Head
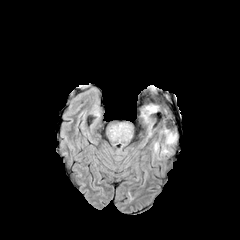
FLAIR MRI.
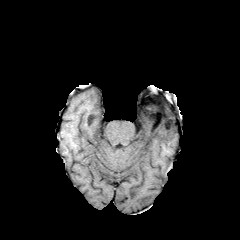
Same slice, T1-weighted magnetic resonance.
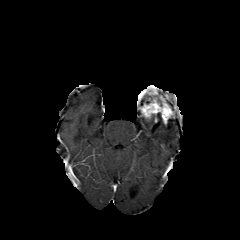
Post-contrast T1-weighted MRI.
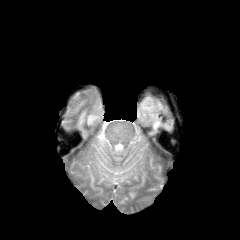
Same slice, T2-weighted magnetic resonance.
enhancing tumor: x1=141, y1=100, x2=169, y2=119 | edema: x1=161, y1=129, x2=173, y2=143; x1=112, y1=132, x2=121, y2=141; x1=153, y1=142, x2=159, y2=153